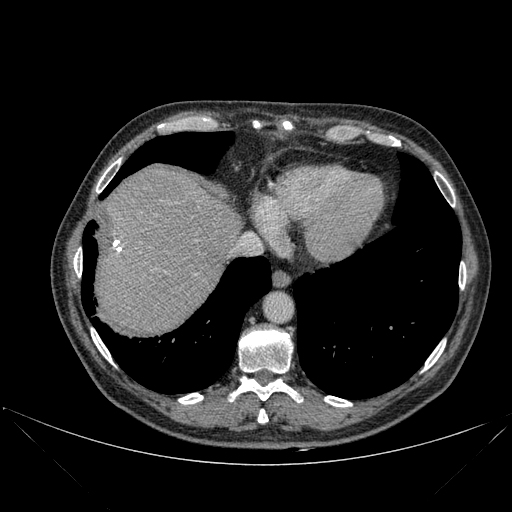

CT, Abdomen
<segmentation>
  <liver>95 170 236 337</liver>
  <lung>101 131 233 198, 293 153 461 398, 90 256 271 393, 81 220 97 316</lung>
  <bone>239 329 292 373, 435 171 454 206, 178 393 203 404, 459 262 465 289, 230 377 301 402, 73 248 81 277, 91 328 113 364, 283 121 291 129, 423 342 445 370, 257 409 268 423, 96 158 120 192, 324 396 352 406</bone>
</segmentation>